Brain.
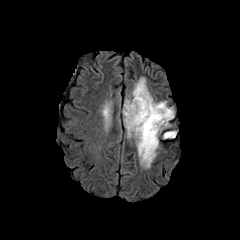
FLAIR MR image.
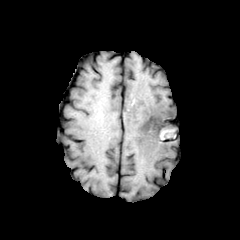
T1-weighted MR.
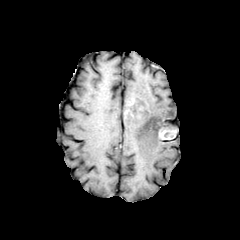
Same slice, post-contrast T1-weighted MR image.
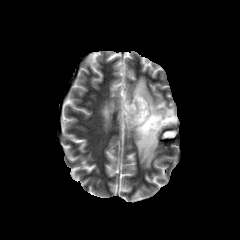
T2-weighted MRI of the same slice.
{"edema": ["(left=122, top=77, right=175, bottom=169)", "(left=104, top=106, right=110, bottom=121)"], "non-enhancing_tumor_core": ["(left=123, top=97, right=136, bottom=117)", "(left=164, top=130, right=176, bottom=138)", "(left=138, top=100, right=172, bottom=131)"]}